Slice 42 of 155.
FLAIR MR.
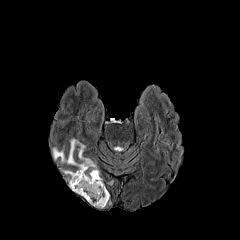
T1-weighted magnetic resonance.
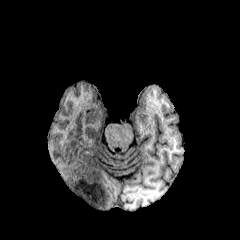
Post-contrast T1-weighted MR image.
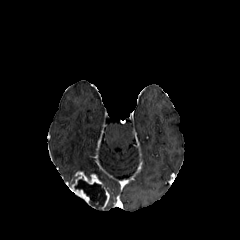
T2-weighted MR image.
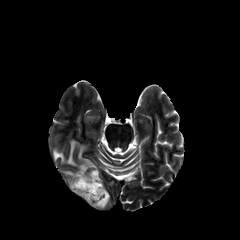
Findings:
- enhancing tumor: {"x1": 70, "y1": 170, "x2": 104, "y2": 203}
- non-enhancing tumor core: {"x1": 74, "y1": 180, "x2": 107, "y2": 209}
- edema: {"x1": 52, "y1": 139, "x2": 101, "y2": 180}